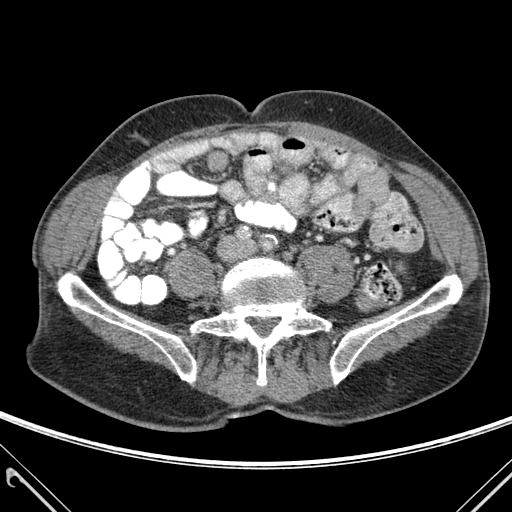

512x512. CT. Bone = l=58, t=273, r=196, b=382; l=190, t=258, r=330, b=385; l=330, t=275, r=462, b=383.